MR image. Medial temporal lobe. 36x48.
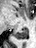
Posterior hippocampus: region(15, 28, 27, 39).